Slice 288 of 455. Image width 335 mm. CT. 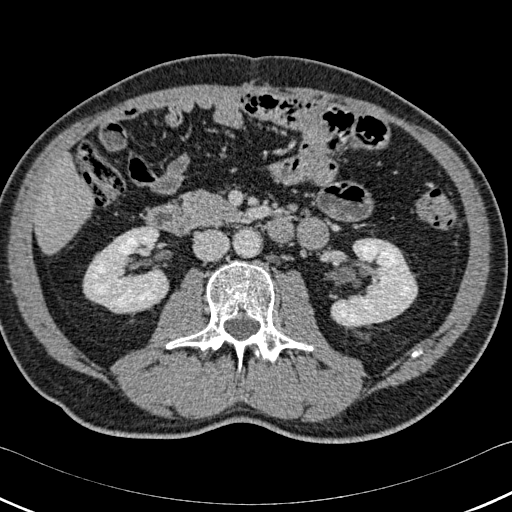 Kidney — rect(331, 239, 416, 325); rect(84, 227, 167, 312).
Bone — rect(166, 261, 312, 371).
Liver — rect(35, 157, 94, 253).